FLAIR MRI.
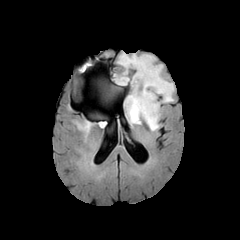
T1-weighted MR image.
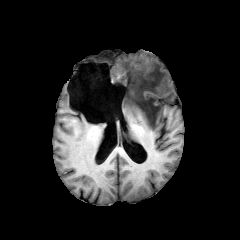
Post-contrast T1-weighted MRI.
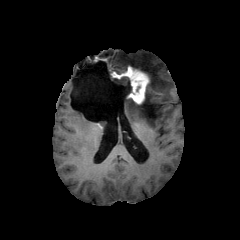
T2-weighted MRI.
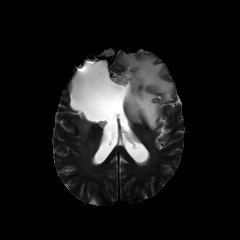
3 non-enhancing tumor core regions are bounded by <bbox>136, 74, 155, 119</bbox>, <bbox>116, 76, 135, 103</bbox>, <bbox>117, 64, 147, 74</bbox>. The enhancing tumor appears at <bbox>114, 66, 149, 103</bbox>. 2 edema regions are located at <bbox>114, 78, 127, 83</bbox>, <bbox>118, 54, 174, 130</bbox>.